Computed tomography. Slice 38 of 89.
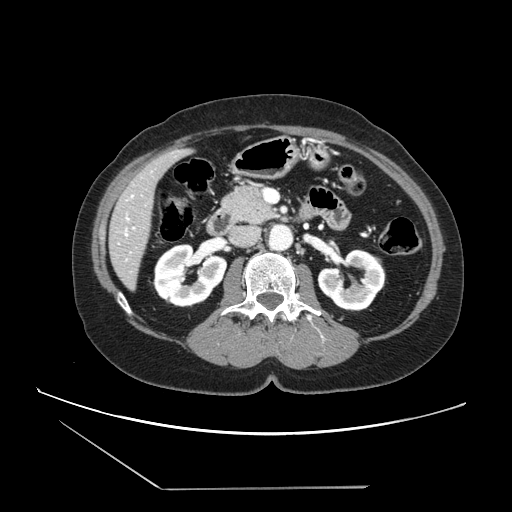

Pancreas — (222,186,274,224).